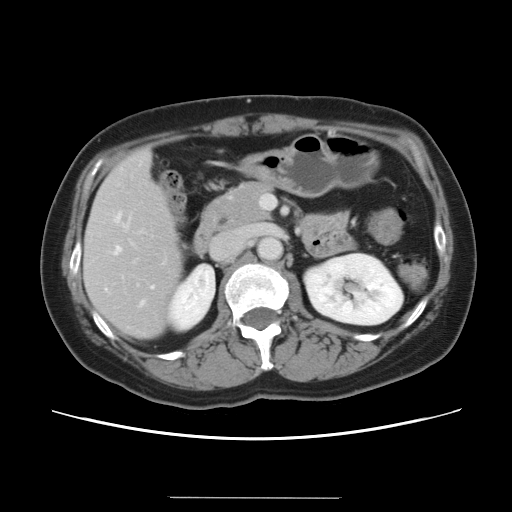
CT | Abdomen

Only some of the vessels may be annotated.
Findings:
* hepatic vessel: {"x1": 113, "y1": 247, "x2": 120, "y2": 254}, {"x1": 151, "y1": 286, "x2": 153, "y2": 288}, {"x1": 130, "y1": 243, "x2": 133, "y2": 244}, {"x1": 113, "y1": 214, "x2": 120, "y2": 222}, {"x1": 140, "y1": 300, "x2": 144, "y2": 305}, {"x1": 123, "y1": 219, "x2": 129, "y2": 228}, {"x1": 105, "y1": 288, "x2": 107, "y2": 291}, {"x1": 120, "y1": 168, "x2": 121, "y2": 170}